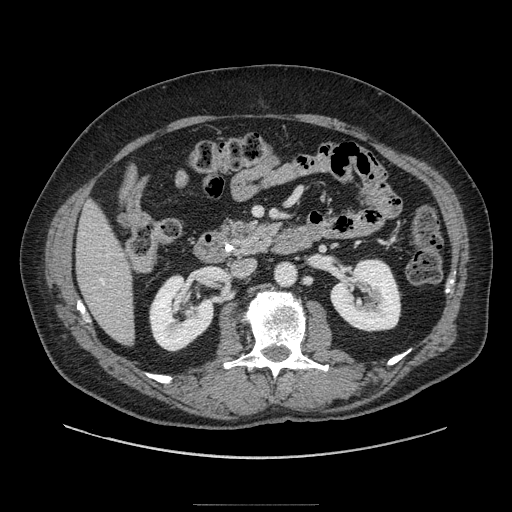

Computed tomography
Pancreatic tumor at <bbox>235, 223, 250, 236</bbox>.
Pancreas at <bbox>224, 219, 278, 254</bbox>.